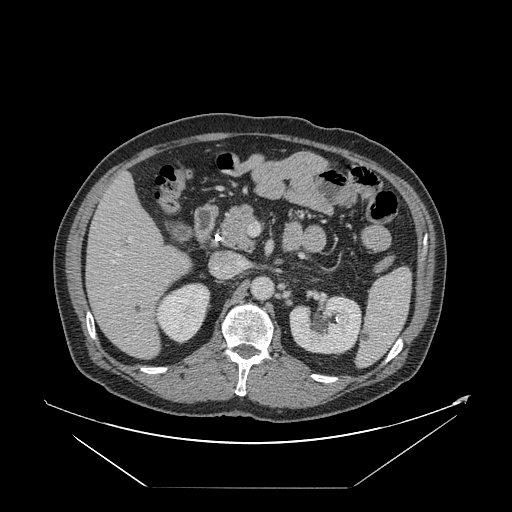 Abdomen; Computed tomography
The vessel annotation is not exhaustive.
hepatic vessel: 112,261,114,263; 116,253,119,255; 127,238,131,241